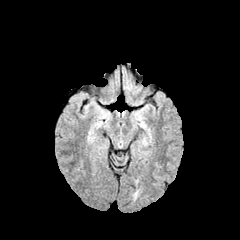
FLAIR MR image.
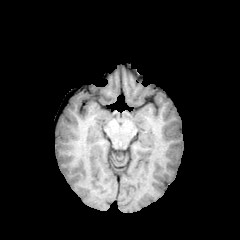
T1-weighted MR image.
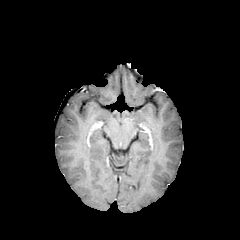
Same slice, post-contrast T1-weighted MR image.
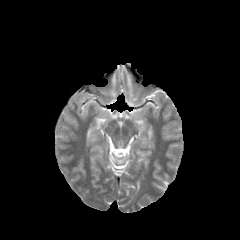
T2-weighted MR image of the same slice.
Head
edema:
  - bbox=[99, 110, 107, 118]